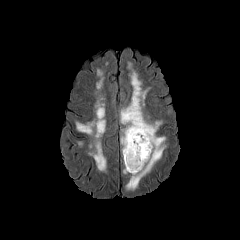
FLAIR MR.
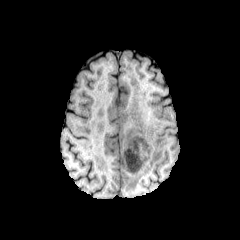
T1-weighted MRI of the same slice.
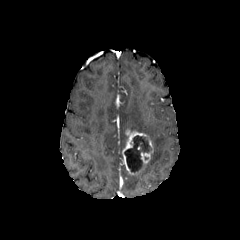
Post-contrast T1-weighted MR image.
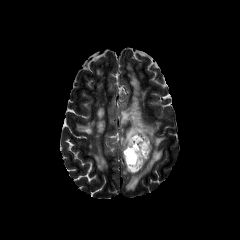
T2-weighted MRI.
Edema: <bbox>75, 102, 105, 171</bbox>, <bbox>120, 136, 126, 148</bbox>, <bbox>120, 71, 166, 190</bbox>.
Enhancing tumor: <bbox>122, 132, 153, 175</bbox>.
Non-enhancing tumor core: <bbox>124, 135, 151, 173</bbox>.